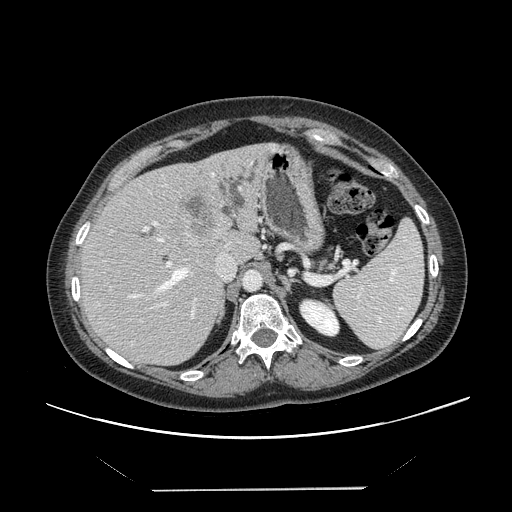

CT scan slice

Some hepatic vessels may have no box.
The liver tumor lies within (177, 188, 218, 239). 12 hepatic vessel regions appear at (237, 240, 240, 241), (151, 221, 157, 225), (143, 227, 147, 230), (153, 261, 190, 294), (210, 174, 215, 177), (129, 294, 142, 297), (189, 305, 194, 319), (194, 299, 196, 302), (157, 237, 163, 242), (96, 303, 99, 304), (215, 241, 235, 279), (156, 303, 166, 306).